Image width 240 mm. Brain. Slice index 98.
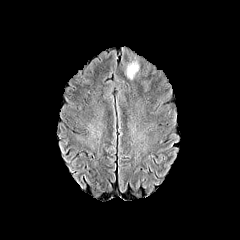
FLAIR MRI.
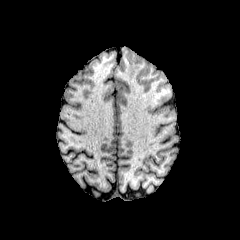
T1-weighted magnetic resonance.
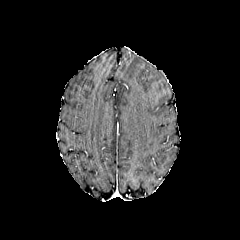
Post-contrast T1-weighted magnetic resonance of the same slice.
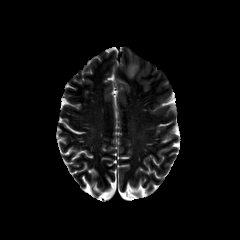
T2-weighted magnetic resonance of the same slice.
Edema — (left=126, top=64, right=138, bottom=77).